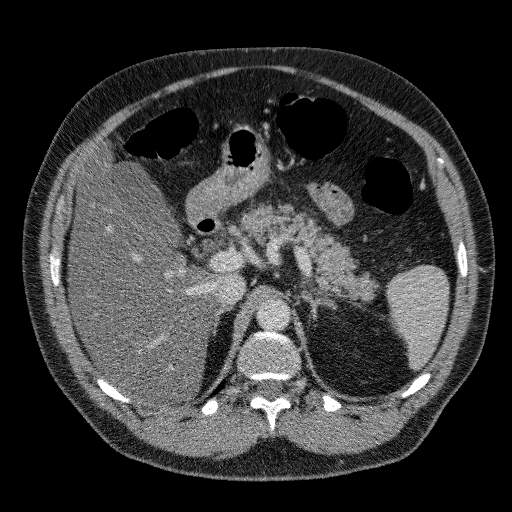

CT image

Liver — region(68, 142, 226, 406).